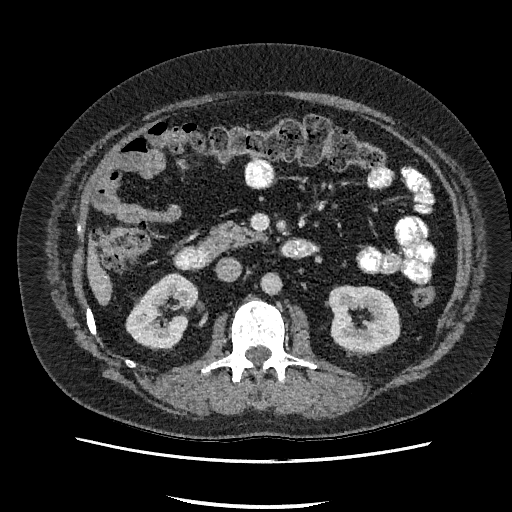 Abdomen, CT image
liver: bbox(87, 248, 111, 303) | kidney: bbox(330, 287, 398, 350); bbox(127, 275, 196, 347)